Computed tomography, Slice index 47, 512x512 px
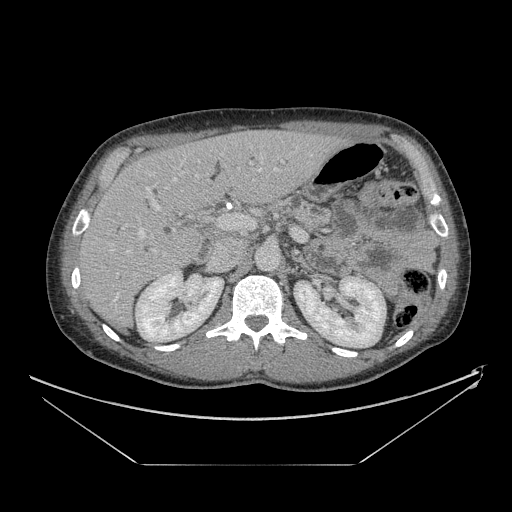 <segmentation>
  <pancreas>{"x1": 265, "y1": 195, "x2": 332, "y2": 231}</pancreas>
</segmentation>